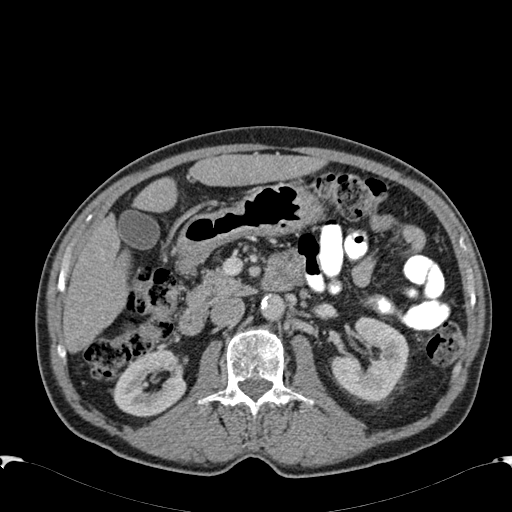
Image size 512x512 | CT slice

3 liver regions are bounded by (x1=63, y1=214, x2=127, y2=352), (x1=191, y1=156, x2=324, y2=185), (x1=133, y1=179, x2=175, y2=211). 2 kidney regions are located at (x1=114, y1=349, x2=185, y2=415), (x1=332, y1=318, x2=408, y2=400).